Brain
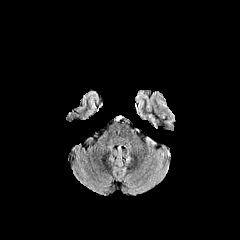
FLAIR magnetic resonance.
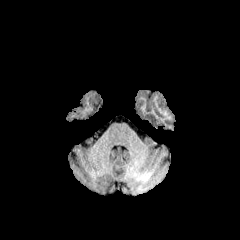
Same slice, T1-weighted magnetic resonance.
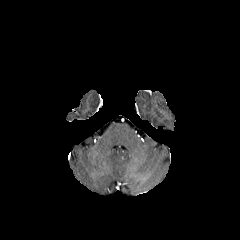
Same slice, post-contrast T1-weighted MRI.
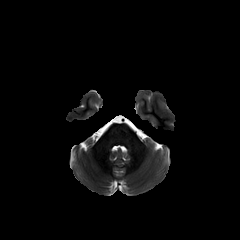
T2-weighted MRI.
The edema lies within (x1=157, y1=100, x2=173, y2=118).